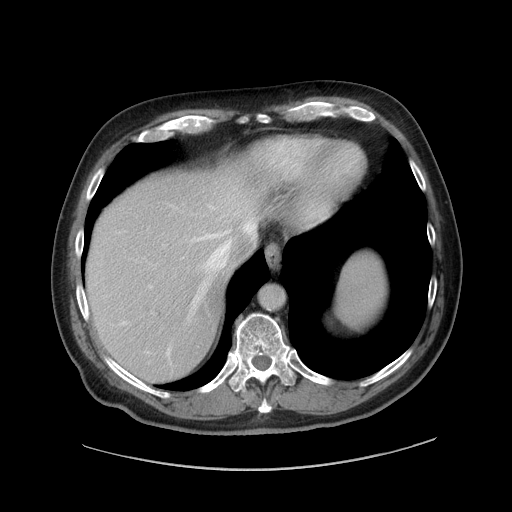
Computed tomography. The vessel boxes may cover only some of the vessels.
Hepatic vessel at [x1=208, y1=204, x2=216, y2=209], [x1=150, y1=284, x2=151, y2=287], [x1=221, y1=215, x2=224, y2=217], [x1=188, y1=279, x2=209, y2=317], [x1=145, y1=351, x2=148, y2=352], [x1=193, y1=229, x2=231, y2=240], [x1=231, y1=237, x2=252, y2=263], [x1=243, y1=212, x2=255, y2=239], [x1=235, y1=201, x2=241, y2=213], [x1=123, y1=321, x2=126, y2=324], [x1=204, y1=239, x2=231, y2=276], [x1=166, y1=347, x2=170, y2=361].